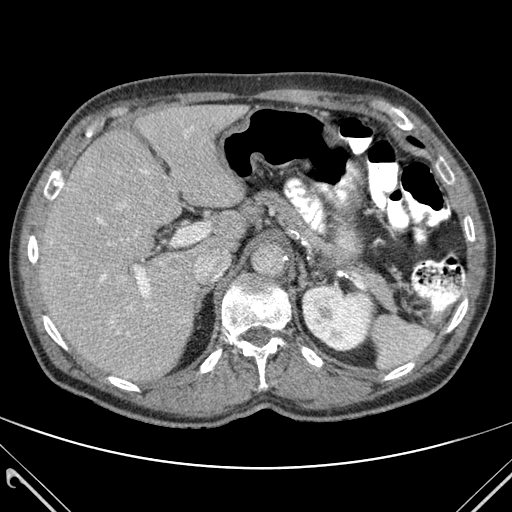

CT, Image size 512x512

11 bone regions are bounded by (x1=201, y1=349, x2=221, y2=372), (x1=385, y1=363, x2=413, y2=379), (x1=109, y1=377, x2=138, y2=390), (x1=437, y1=157, x2=453, y2=183), (x1=28, y1=235, x2=37, y2=262), (x1=43, y1=316, x2=66, y2=348), (x1=464, y1=217, x2=474, y2=240), (x1=222, y1=281, x2=290, y2=387), (x1=302, y1=347, x2=322, y2=366), (x1=44, y1=170, x2=62, y2=201), (x1=448, y1=299, x2=467, y2=331). The kidney lies within (x1=303, y1=287, x2=371, y2=349). 3 liver regions are bounded by (x1=40, y1=105, x2=248, y2=383), (x1=191, y1=247, x2=203, y2=259), (x1=201, y1=211, x2=244, y2=250).